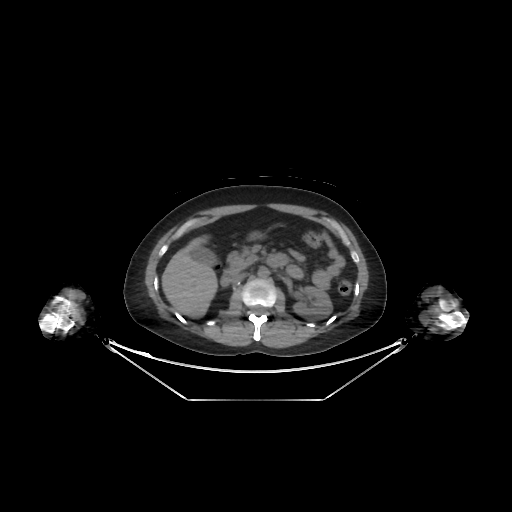 CT image.

Kidney at (293, 284, 332, 319).
Liver at (250, 232, 261, 239), (162, 236, 221, 317).